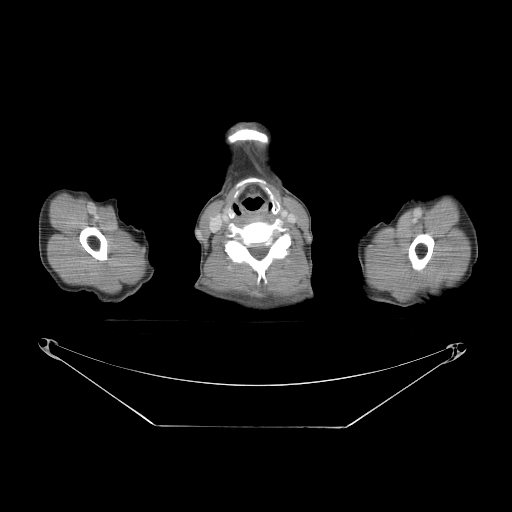 CT scan slice
<segmentation>
  <bone>(x1=409, y1=234, x2=433, y2=270), (x1=80, y1=227, x2=107, y2=260), (x1=229, y1=129, x2=267, y2=142), (x1=225, y1=221, x2=290, y2=279)</bone>
</segmentation>